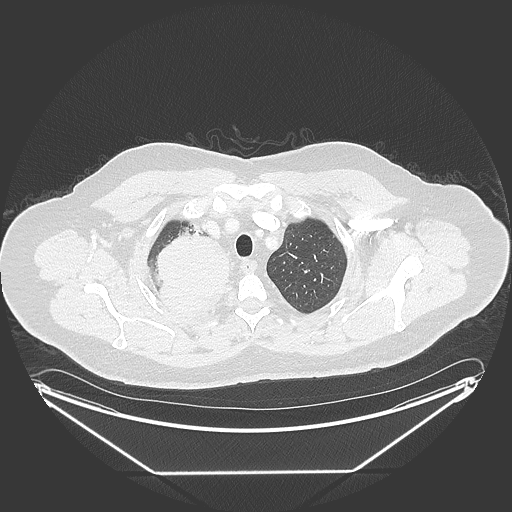
Lung; CT slice
Lung tumor at (x1=147, y1=220, x2=229, y2=314).